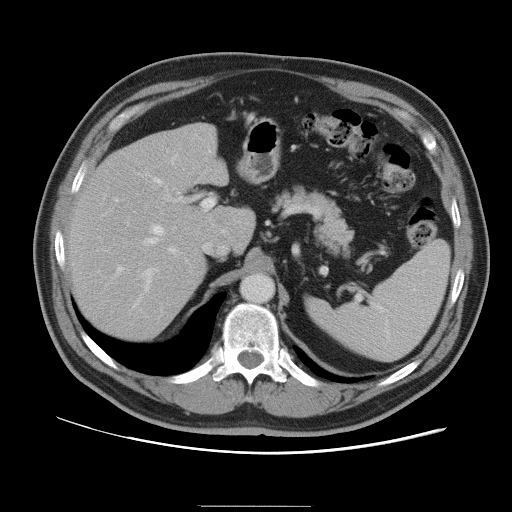

Liver | CT scan slice

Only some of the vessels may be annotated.
The most prominent 15 hepatic vessel regions (of 16) appear at <bbox>169, 248, 176, 252</bbox>, <bbox>143, 225, 163, 244</bbox>, <bbox>164, 192, 170, 199</bbox>, <bbox>117, 266, 128, 274</bbox>, <bbox>114, 198, 117, 201</bbox>, <bbox>222, 229, 225, 232</bbox>, <bbox>172, 227, 174, 229</bbox>, <bbox>209, 217, 210, 218</bbox>, <bbox>146, 173, 147, 174</bbox>, <bbox>170, 155, 177, 163</bbox>, <bbox>185, 259, 187, 261</bbox>, <bbox>100, 202, 102, 204</bbox>, <bbox>133, 298, 140, 306</bbox>, <bbox>142, 268, 157, 290</bbox>, <bbox>154, 178, 161, 184</bbox>.